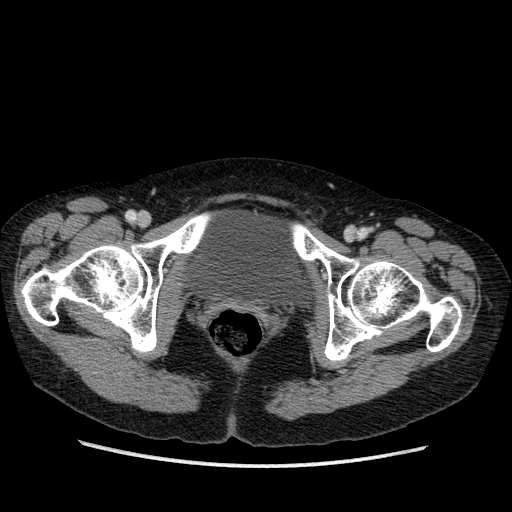 CT slice. Image size 512x512. The urinary bladder is at 181:208:316:318.